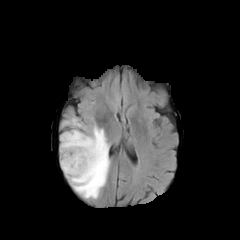
FLAIR MRI.
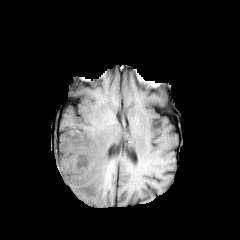
Same slice, T1-weighted MRI.
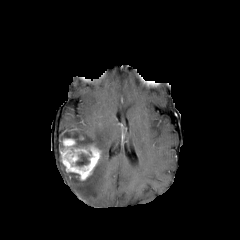
Post-contrast T1-weighted magnetic resonance.
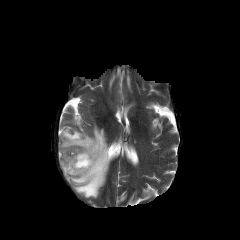
Same slice, T2-weighted MRI.
Brain
Findings:
- non-enhancing tumor core: <bbox>77, 155, 88, 165</bbox>
- edema: <bbox>71, 118, 81, 127</bbox>, <bbox>60, 125, 109, 199</bbox>
- enhancing tumor: <bbox>59, 137, 102, 181</bbox>